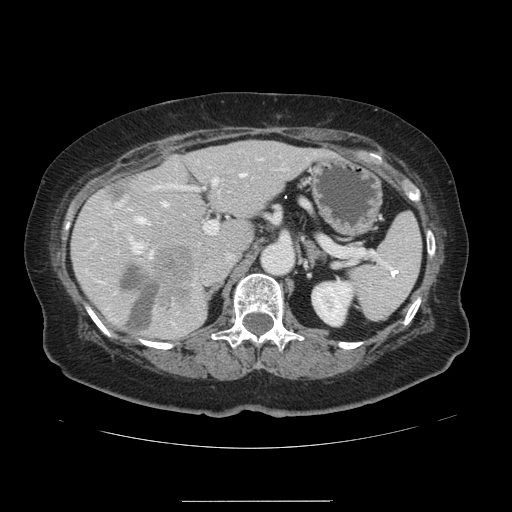
CT
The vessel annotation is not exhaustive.
2 liver tumor regions are located at box(105, 180, 132, 203); box(121, 243, 193, 332). 9 hepatic vessel regions are located at box(259, 158, 263, 159); box(240, 172, 245, 176); box(135, 217, 149, 224); box(163, 202, 167, 205); box(203, 220, 217, 233); box(149, 184, 204, 189); box(129, 237, 141, 252); box(149, 250, 152, 256); box(212, 178, 216, 183).